Image width 240 mm | 240x240 px
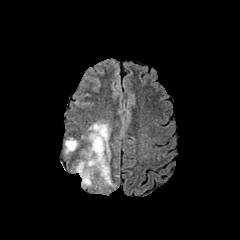
FLAIR magnetic resonance.
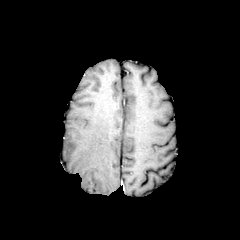
Same slice, T1-weighted MR.
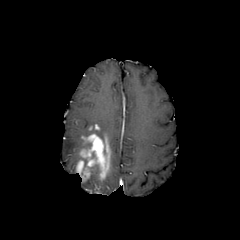
Post-contrast T1-weighted MR.
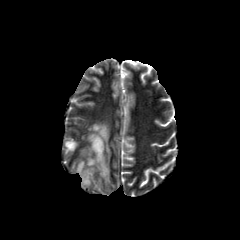
Same slice, T2-weighted magnetic resonance.
The non-enhancing tumor core is bounded by l=81, t=158, r=90, b=170. 2 enhancing tumor regions are located at l=76, t=160, r=90, b=180; l=80, t=134, r=111, b=179. 4 edema regions are located at l=88, t=122, r=110, b=138; l=81, t=166, r=94, b=187; l=64, t=137, r=78, b=154; l=103, t=168, r=113, b=186.